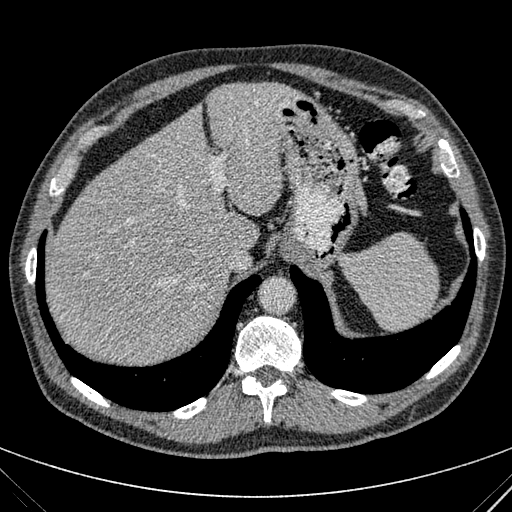
Abdomen, CT scan slice

{"liver": ["box=[45, 103, 259, 363]", "box=[353, 179, 365, 213]", "box=[207, 83, 305, 216]"]}